CT; Field of view 407 mm wide, 1.50 mm slice spacing; Slice index 292; Abdomen
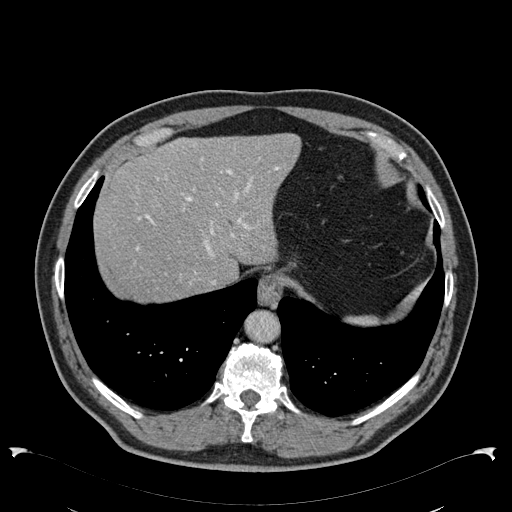 liver:
  - (x1=94, y1=134, x2=300, y2=301)